Brain, Field of view 240 mm wide, 1.00 mm slice spacing
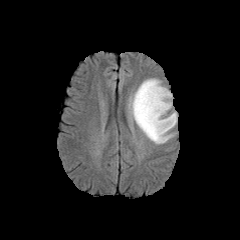
FLAIR MR.
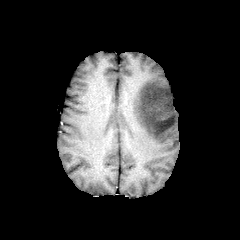
T1-weighted MR image.
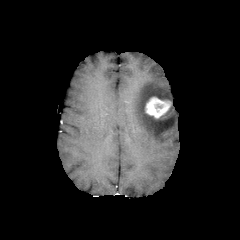
Post-contrast T1-weighted MR image.
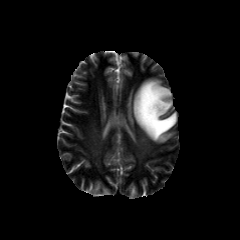
T2-weighted MRI of the same slice.
enhancing tumor: 145, 96, 172, 118 | edema: 129, 78, 177, 144